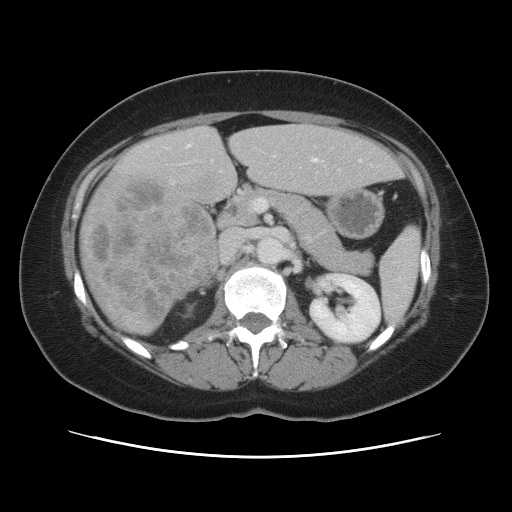
CT slice | Liver

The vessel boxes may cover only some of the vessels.
<segmentation>
  <liver_tumor>(84,179,213,321)</liver_tumor>
  <hepatic_vessel>(311,157,322,161), (359,160,361,161), (252,198,267,210), (188,145,189,146)</hepatic_vessel>
</segmentation>